Computed tomography | Image size 512x512 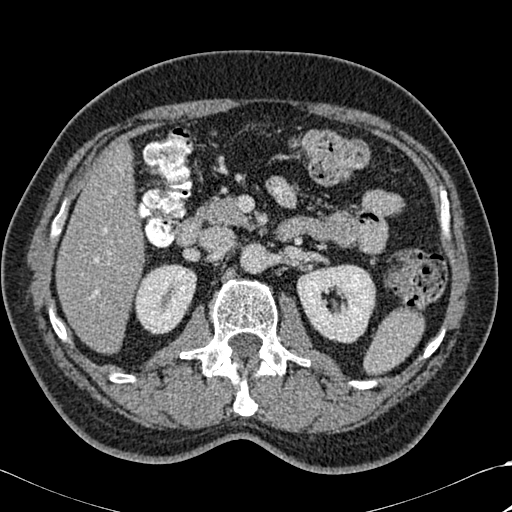
bone: 424, 332, 443, 357; 50, 310, 66, 339; 110, 373, 134, 382; 350, 381, 374, 389; 180, 280, 309, 415; 52, 223, 60, 235 | kidney: 136, 265, 195, 333; 297, 266, 374, 342 | liver: 57, 148, 147, 353